Computed tomography. Field of view 700 mm wide, 3.27 mm slice spacing. Liver. 512x512 px. 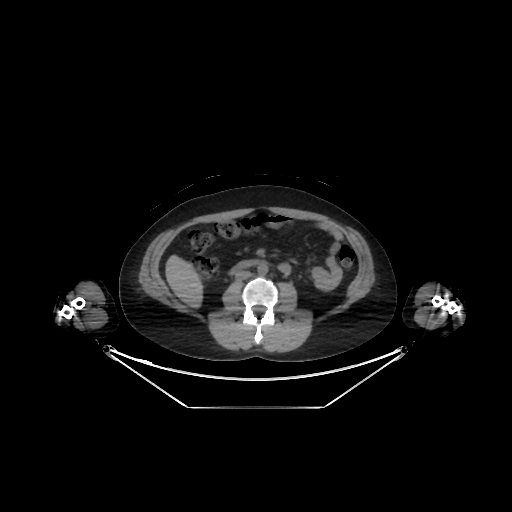 Liver: bounding box {"x1": 166, "y1": 255, "x2": 202, "y2": 307}.